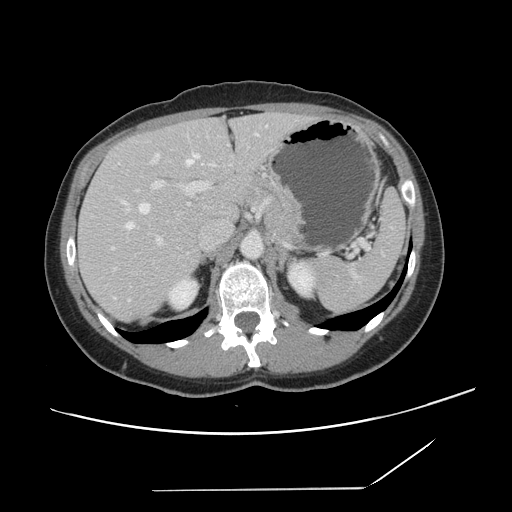

Computed tomography
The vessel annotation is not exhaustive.
13 hepatic vessel regions appear at region(186, 152, 199, 165); region(153, 181, 164, 187); region(122, 201, 129, 210); region(255, 133, 258, 135); region(184, 182, 207, 190); region(140, 203, 149, 213); region(188, 203, 189, 204); region(111, 247, 113, 249); region(211, 163, 214, 165); region(156, 236, 161, 243); region(113, 297, 115, 298); region(152, 153, 159, 163); region(126, 223, 133, 228).